Image size 240x240
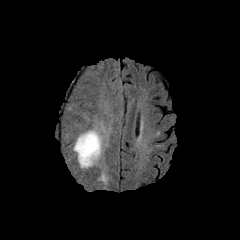
FLAIR MR.
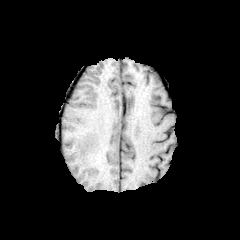
Same slice, T1-weighted magnetic resonance.
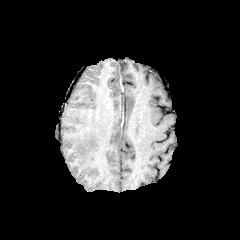
Post-contrast T1-weighted MR image.
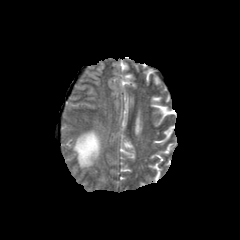
T2-weighted MRI of the same slice.
The edema is bounded by box(73, 129, 101, 167).